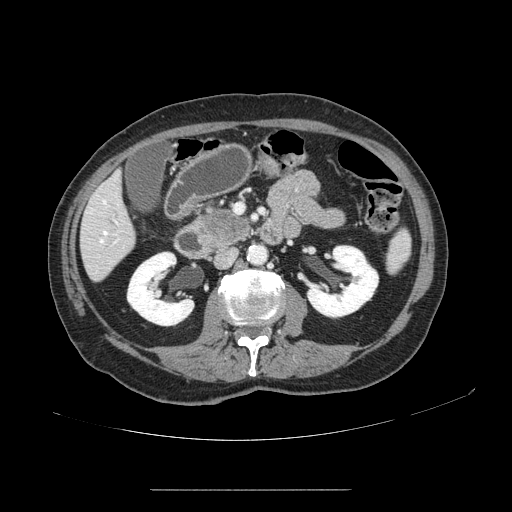
CT image
Pancreas: bounding box 198:207:250:246.
Pancreatic tumor: bounding box 201:213:242:241.